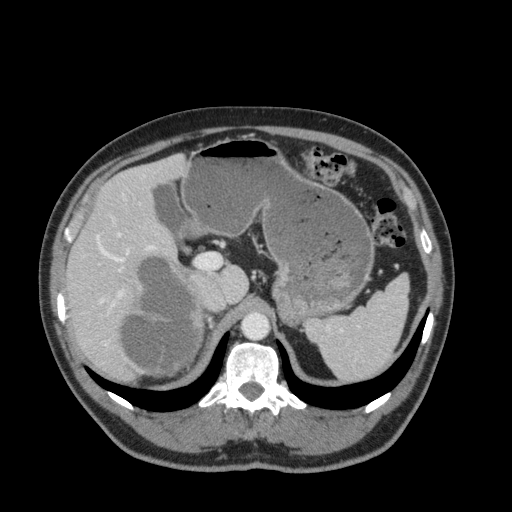
Abdomen | 512x512 | Computed tomography

liver:
  - (x1=217, y1=266, x2=247, y2=302)
  - (x1=66, y1=155, x2=185, y2=380)